Liver | Image width 400 mm | CT | Slice index 90 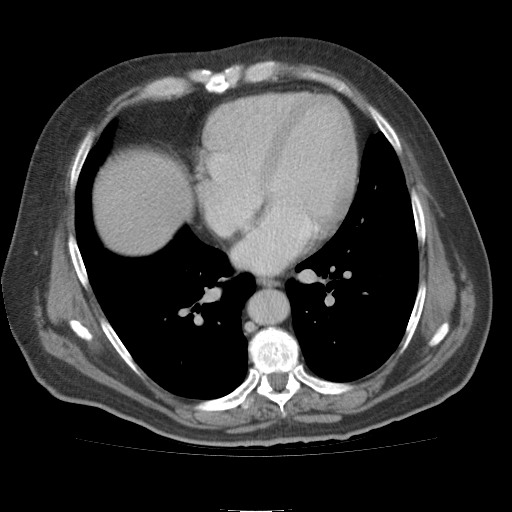 Liver at [x1=94, y1=144, x2=189, y2=254].